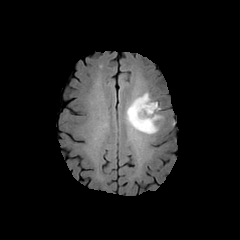
FLAIR MR.
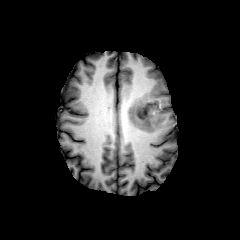
T1-weighted MRI.
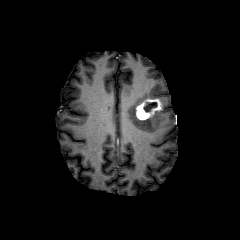
Post-contrast T1-weighted MR.
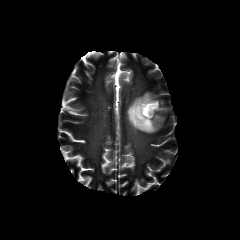
T2-weighted MR image.
Brain | 240x240
<segmentation>
  <non-enhancing_tumor_core>[144,102,156,111]</non-enhancing_tumor_core>
  <edema>[126,92,163,134]</edema>
  <enhancing_tumor>[135,98,161,120]</enhancing_tumor>
</segmentation>